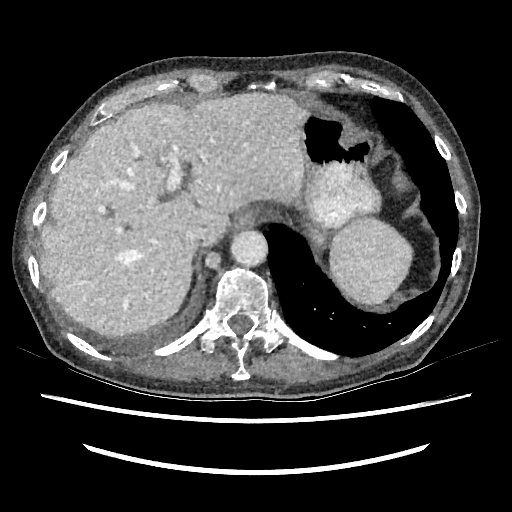

512x512 | Computed tomography
<segmentation>
  <liver>[x1=40, y1=92, x2=304, y2=334]</liver>
</segmentation>